FLAIR MR image.
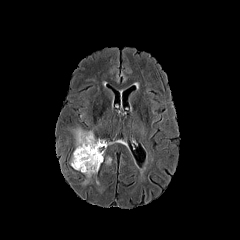
T1-weighted MR image.
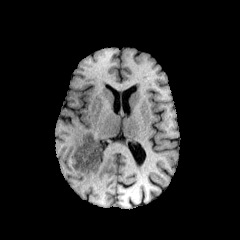
Post-contrast T1-weighted MRI.
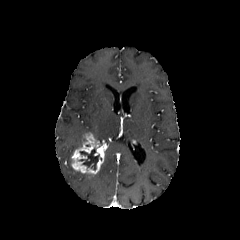
T2-weighted magnetic resonance.
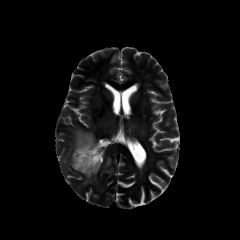
* non-enhancing tumor core: bbox=[80, 148, 99, 169]
* enhancing tumor: bbox=[70, 132, 106, 174]
* edema: bbox=[82, 174, 98, 185]; bbox=[73, 128, 94, 153]